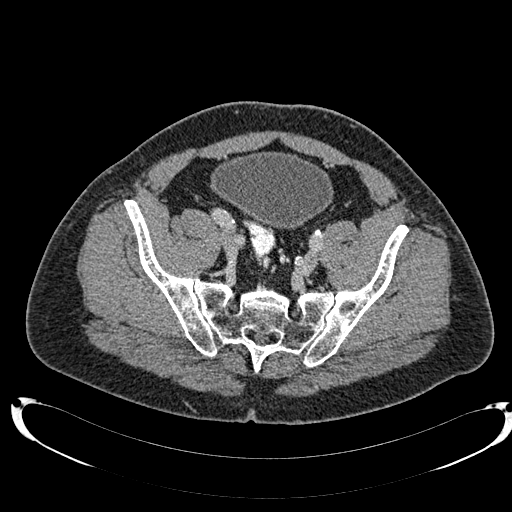

CT slice.
Urinary bladder: (x1=212, y1=151, x2=331, y2=229).